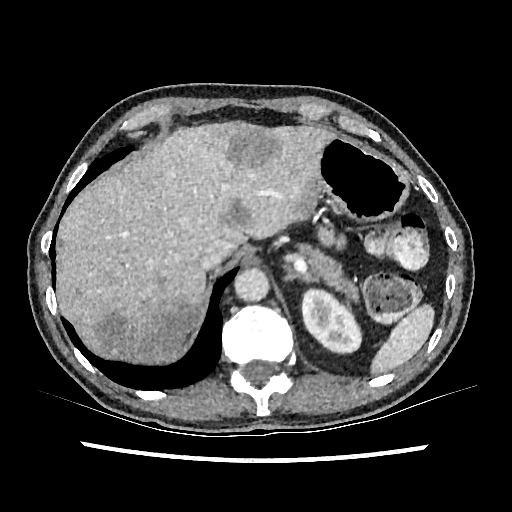
CT image | 512x512
The kidney is bounded by (left=302, top=290, right=360, bottom=351). 2 liver regions appear at (left=103, top=348, right=143, bottom=362), (left=59, top=122, right=338, bottom=354). 4 focal liver lesion regions are bounded by (left=216, top=124, right=278, bottom=167), (left=292, top=177, right=315, bottom=216), (left=92, top=277, right=200, bottom=362), (left=220, top=198, right=255, bottom=228).